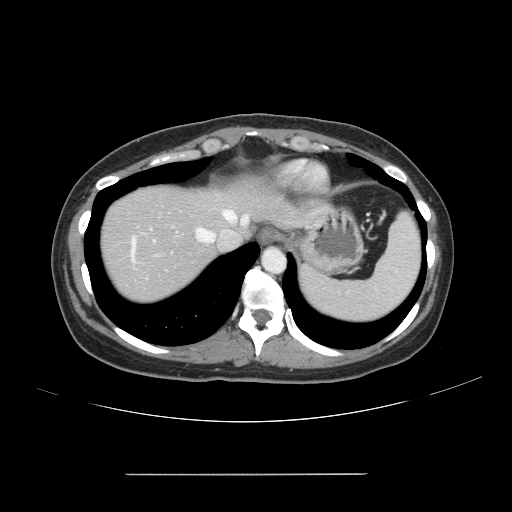

CT scan slice
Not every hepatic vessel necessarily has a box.
Hepatic vessel = (131, 238, 135, 260), (224, 211, 235, 221), (242, 216, 247, 223), (197, 229, 214, 241).